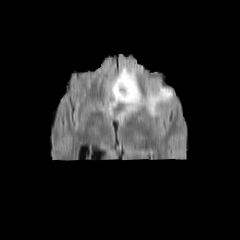
FLAIR MR image.
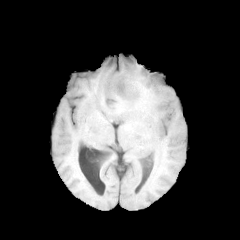
T1-weighted MRI.
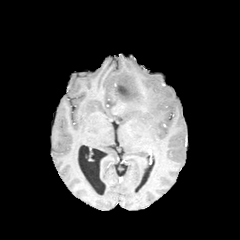
Same slice, post-contrast T1-weighted magnetic resonance.
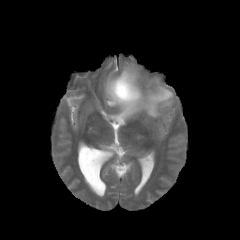
T2-weighted magnetic resonance.
Head
- edema: left=105, top=61, right=172, bottom=119
- non-enhancing tumor core: left=108, top=76, right=143, bottom=101